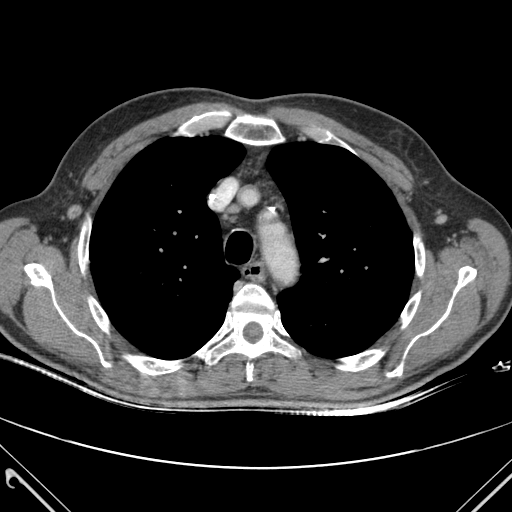 CT image.
Segmented structures:
• lung: (x1=89, y1=136, x2=245, y2=359), (x1=267, y1=142, x2=414, y2=358)
• bone: (x1=195, y1=284, x2=294, y2=380), (x1=387, y1=365, x2=402, y2=376), (x1=322, y1=132, x2=352, y2=151), (x1=179, y1=111, x2=233, y2=135), (x1=401, y1=292, x2=420, y2=327), (x1=88, y1=297, x2=108, y2=332), (x1=338, y1=350, x2=383, y2=371), (x1=414, y1=237, x2=424, y2=275), (x1=78, y1=221, x2=90, y2=272), (x1=225, y1=115, x2=283, y2=144), (x1=405, y1=266, x2=476, y2=352), (x1=24, y1=263, x2=109, y2=366), (x1=125, y1=355, x2=180, y2=374)